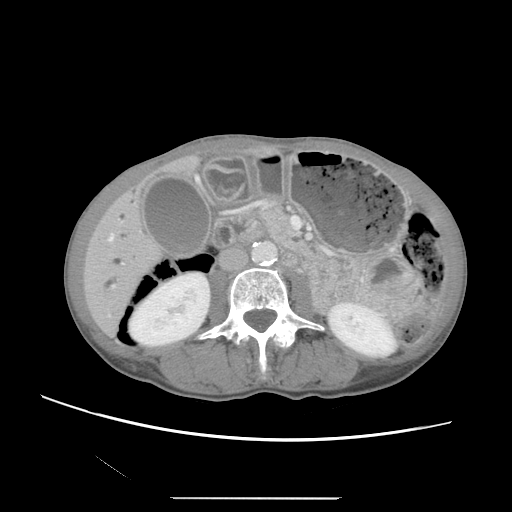

CT | Abdomen
{"pancreas": ["(259,208,303,250)"]}